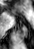
MRI, Hippocampus, 34x49 px
Segmented structures:
- posterior hippocampus: [19,25,28,39]